FLAIR MR.
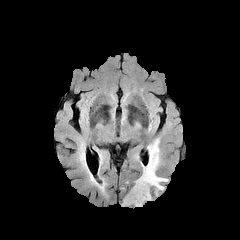
T1-weighted MR image.
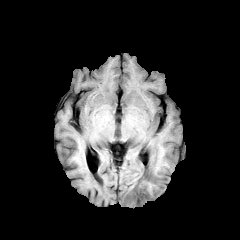
Post-contrast T1-weighted MR.
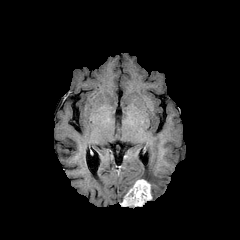
T2-weighted MR image.
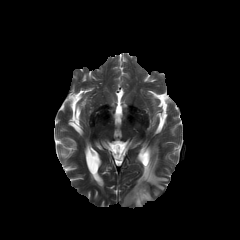
<segmentation>
  <enhancing_tumor><box>121,179,151,206</box></enhancing_tumor>
  <edema><box>139,138,168,195</box></edema>
</segmentation>